CT image | Slice 24/87

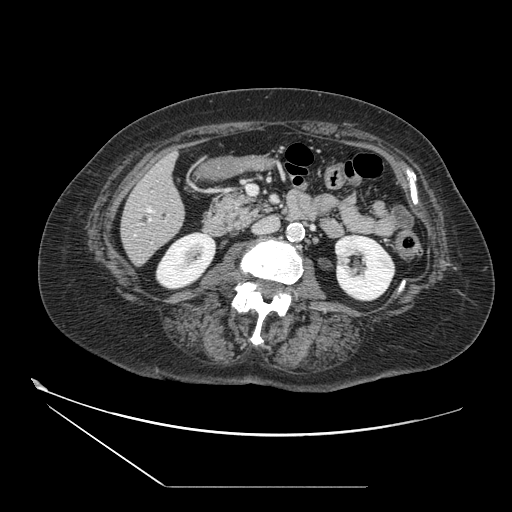 Segmented structures:
• pancreatic tumor: 241 212 249 224
• pancreas: 205 192 270 230